240x240 px, Field of view 240 mm wide, 1.00 mm slice spacing
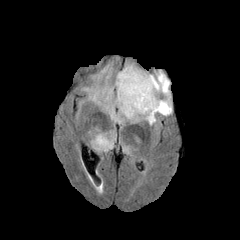
FLAIR MR.
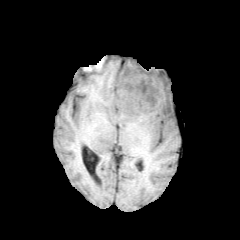
Same slice, T1-weighted MR.
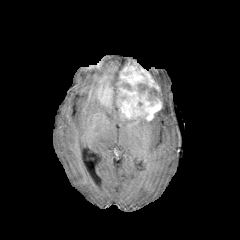
Same slice, post-contrast T1-weighted magnetic resonance.
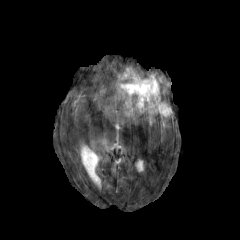
T2-weighted MR image.
Annotated regions:
- non-enhancing tumor core: 121 84 134 91, 135 82 157 100
- enhancing tumor: 98 86 112 112, 114 63 161 120
- edema: 147 69 172 126, 92 133 116 151, 81 64 146 125